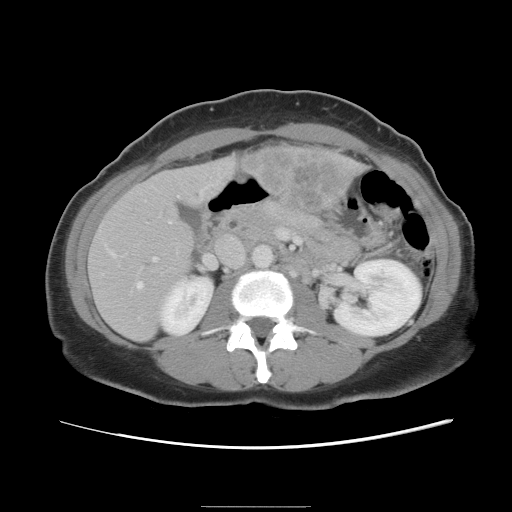 CT, Image size 512x512, Abdomen

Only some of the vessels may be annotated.
8 hepatic vessel regions are located at 168:220:170:222, 293:236:300:242, 106:246:113:254, 277:229:289:238, 136:282:141:287, 199:189:203:194, 152:257:155:260, 211:238:244:269. The liver tumor is bounded by 240:148:354:213.